Abdomen; Computed tomography; Slice index 191; 512x512
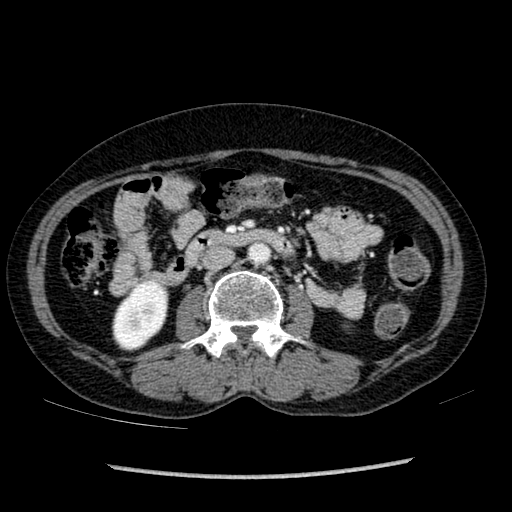 Segmented structures:
• kidney: (left=114, top=280, right=166, bottom=348)